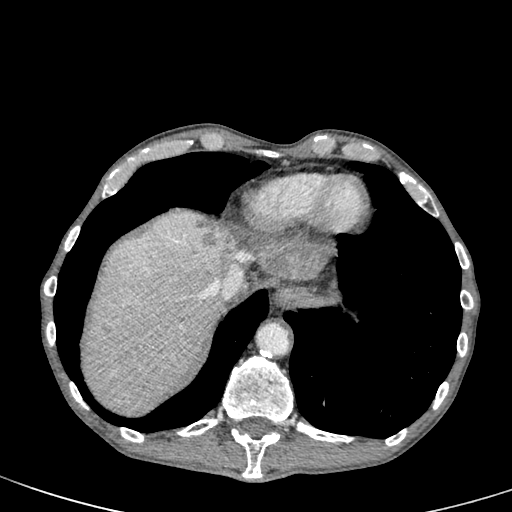 CT image
Findings:
• liver: l=263, t=269, r=308, b=280; l=252, t=272, r=260, b=280; l=81, t=214, r=232, b=416
• liver lesion: l=253, t=241, r=331, b=279; l=197, t=222, r=238, b=259